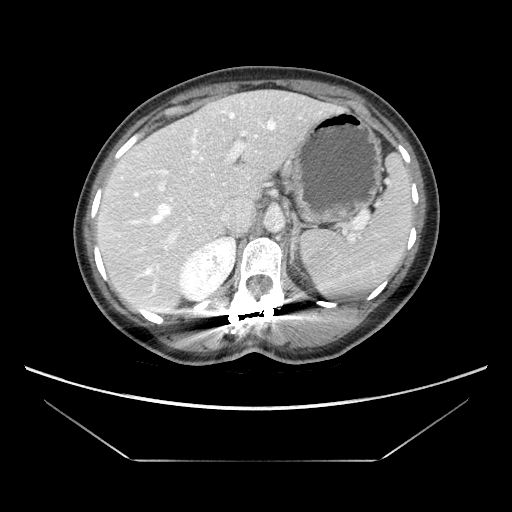 CT slice
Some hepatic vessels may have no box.
<segmentation>
  <hepatic_vessel>x1=184 y1=216 x2=192 y2=221, x1=227 y1=142 x2=244 y2=159, x1=161 y1=170 x2=166 y2=174, x1=220 y1=208 x2=230 y2=221, x1=152 y1=199 x2=174 y2=222, x1=192 y1=149 x2=201 y2=160, x1=140 y1=248 x2=144 y2=250, x1=163 y1=229 x2=178 y2=249, x1=211 y1=173 x2=214 y2=176, x1=236 y1=200 x2=250 y2=221</hepatic_vessel>
</segmentation>